FLAIR MRI.
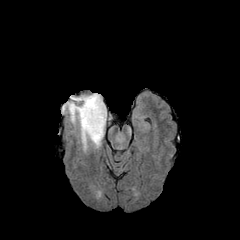
T1-weighted magnetic resonance.
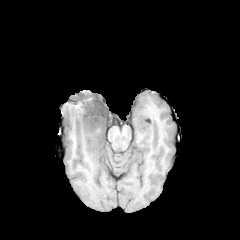
Post-contrast T1-weighted magnetic resonance.
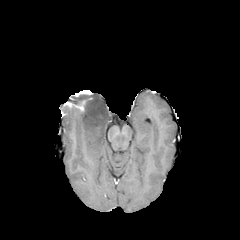
T2-weighted MR image.
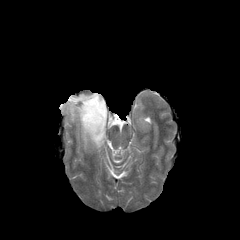
Head.
The edema is at <box>62,107,107,149</box>. The enhancing tumor appears at <box>66,101,84,110</box>. The non-enhancing tumor core lies within <box>67,94,105,127</box>.